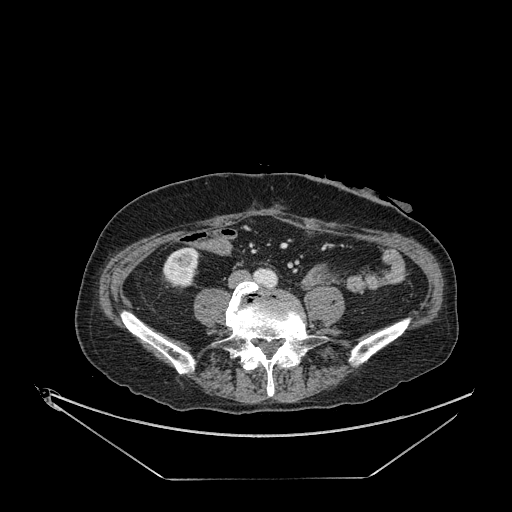

Abdomen, CT
Kidney: [163,248,197,285].